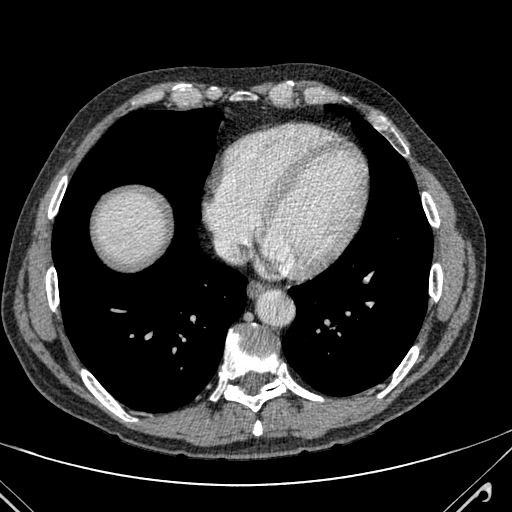 CT scan slice. Liver.
Segmented structures:
* liver: bbox(100, 198, 162, 260)